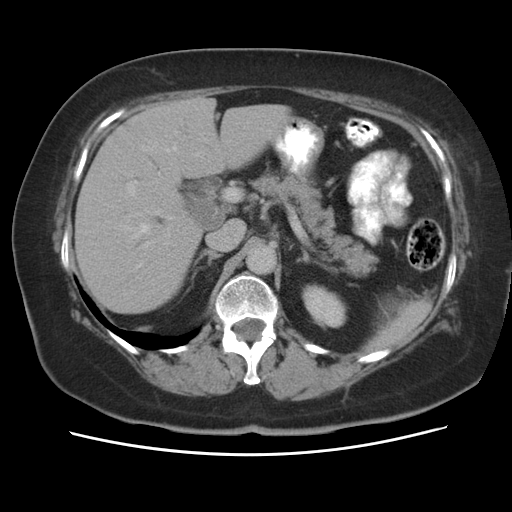

CT scan slice
pancreas: x1=251 y1=174 x2=380 y2=277